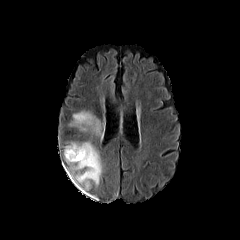
FLAIR MR image.
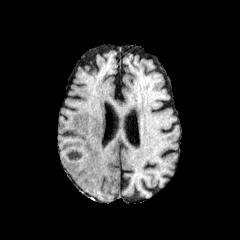
T1-weighted MR image.
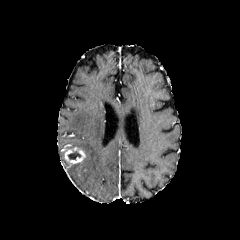
Post-contrast T1-weighted MRI.
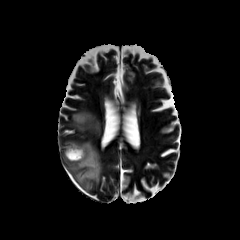
Same slice, T2-weighted magnetic resonance.
<segmentation>
  <edema><bbox>64, 110, 105, 192</bbox></edema>
  <non-enhancing_tumor_core><bbox>67, 151, 81, 160</bbox></non-enhancing_tumor_core>
  <enhancing_tumor><bbox>64, 147, 86, 164</bbox></enhancing_tumor>
</segmentation>